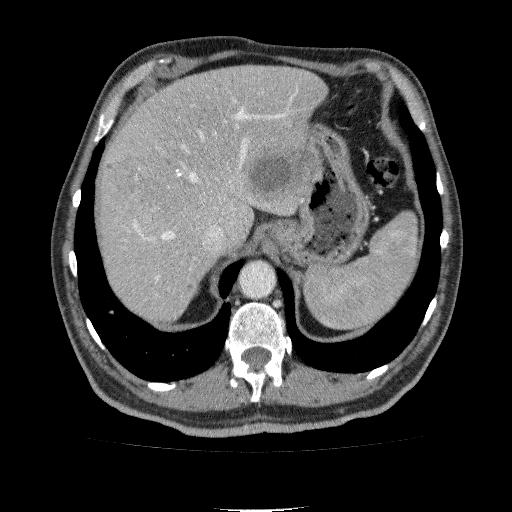
Computed tomography; Abdomen

Liver: (98,67,327,323).
Liver lesion: (114,175,137,194), (244,143,316,204).